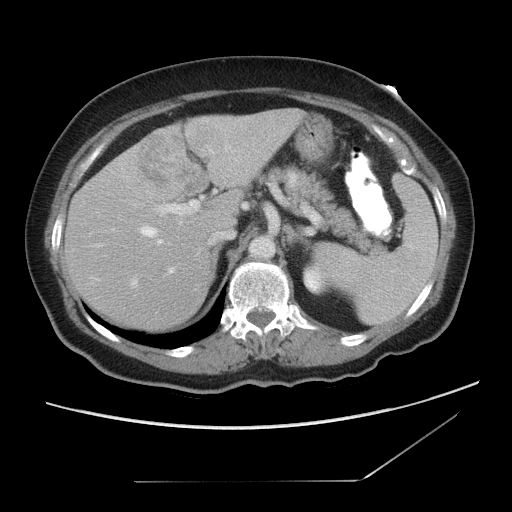 Abdomen | Computed tomography | 512x512

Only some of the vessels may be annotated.
5 hepatic vessel regions are bounded by 141:226:157:237, 158:240:161:243, 159:201:198:214, 132:280:137:286, 209:241:213:244. The liver tumor is at 138:137:171:186.